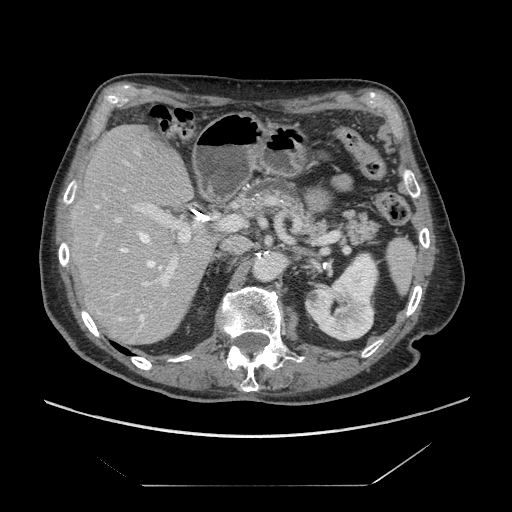 CT image

Pancreas — 223:175:383:247.